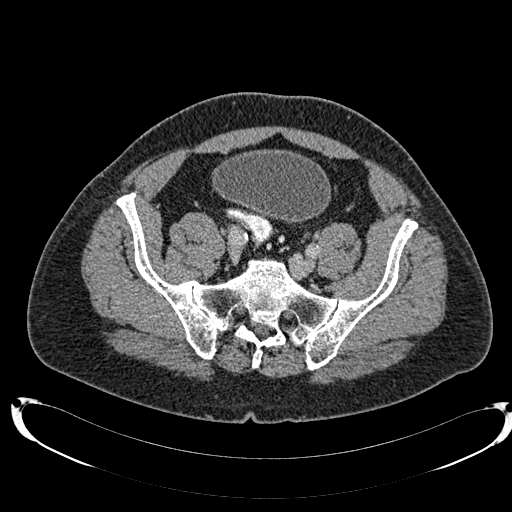
Lower abdomen; CT scan slice

The urinary bladder is at [214, 149, 330, 222].